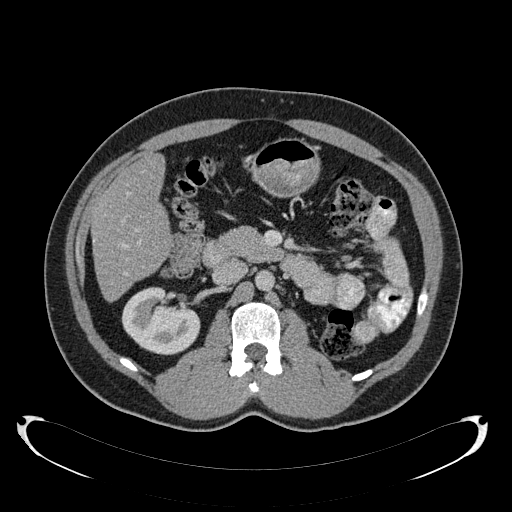

CT scan slice
<segmentation>
  <liver>rect(91, 154, 171, 300)</liver>
  <kidney>rect(122, 288, 199, 356)</kidney>
</segmentation>